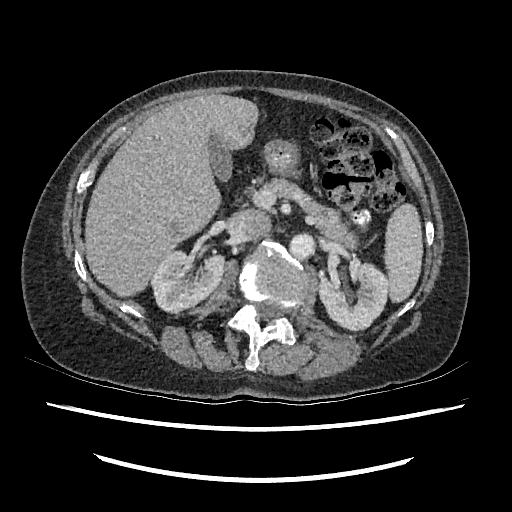

Liver, 512x512 px, CT
Focal liver lesion — [172, 225, 181, 233].
Liver — [86, 95, 257, 296].
Kidney — [152, 251, 223, 312], [319, 253, 390, 330].